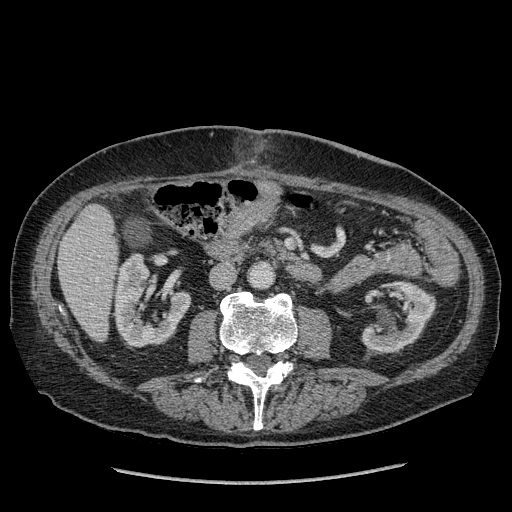
CT slice

<segmentation>
  <liver>x1=58 y1=205 x2=117 y2=341</liver>
  <kidney>x1=365 y1=290 x2=382 y2=302, x1=362 y1=281 x2=435 y2=352, x1=115 y1=254 x2=190 y2=346</kidney>
</segmentation>